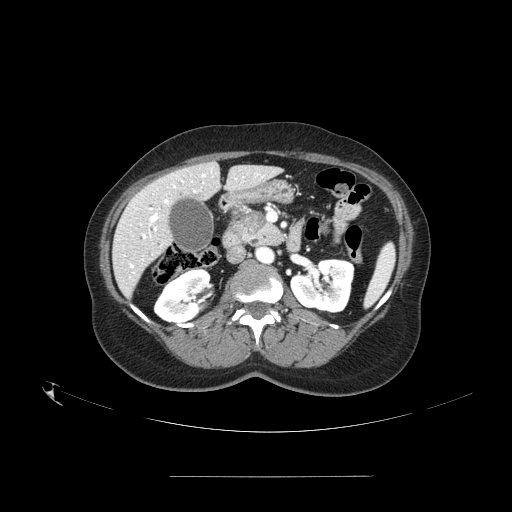
CT image. {
  "pancreas": [
    "[231, 211, 282, 244]"
  ],
  "pancreatic_tumor": [
    "[241, 212, 265, 232]"
  ]
}